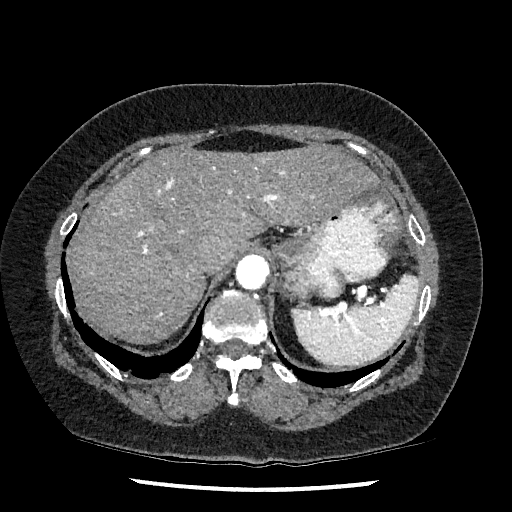 512x512 px; CT scan slice
Liver: rect(70, 145, 380, 344).